Image width 240 mm | 240x240
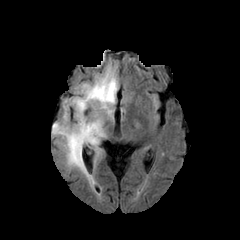
FLAIR MR image.
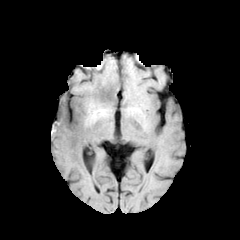
T1-weighted magnetic resonance.
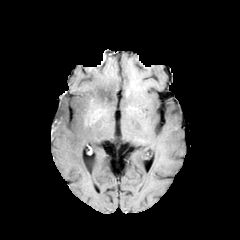
Post-contrast T1-weighted magnetic resonance.
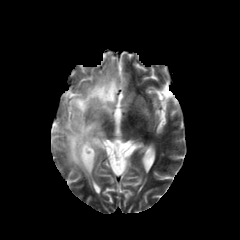
T2-weighted MR image.
edema: x1=52, y1=60, x2=119, y2=183